Slice 127/155 | 240x240
FLAIR magnetic resonance.
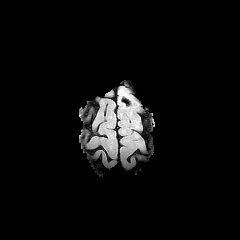
T1-weighted MR image.
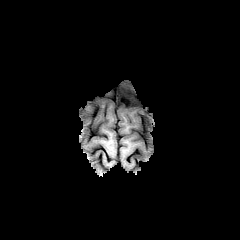
Post-contrast T1-weighted magnetic resonance.
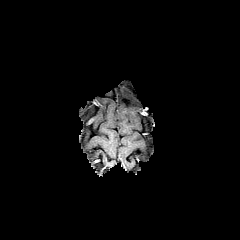
T2-weighted MR image.
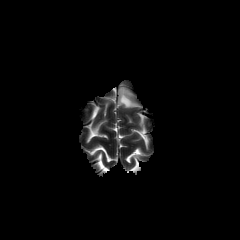
edema:
  - x1=118 y1=87 x2=138 y2=107